512x512, CT image
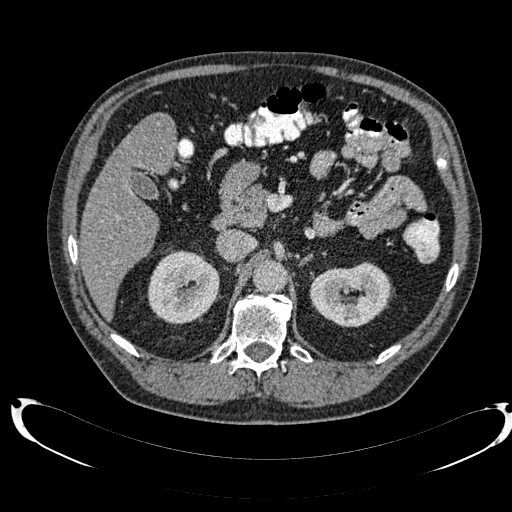
The liver lesion appears at 149, 114, 173, 133. 2 kidney regions appear at 148, 251, 219, 323; 310, 262, 390, 326. The liver appears at 81, 116, 175, 319.